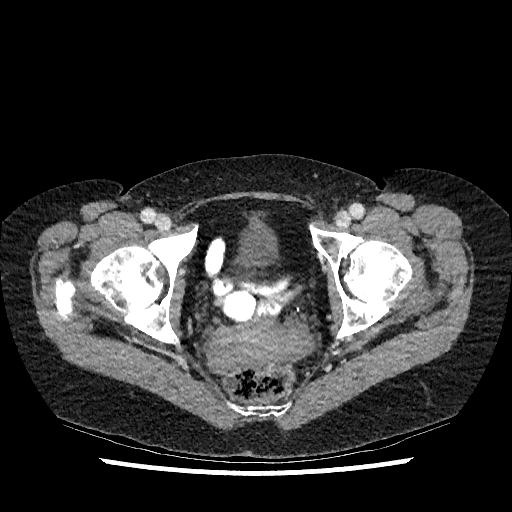
512x512 px. CT image.

The urinary bladder is bounded by 219,210,287,285.